FLAIR MRI.
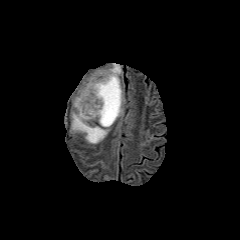
T1-weighted magnetic resonance.
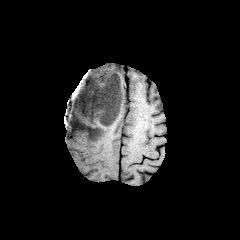
Post-contrast T1-weighted MRI.
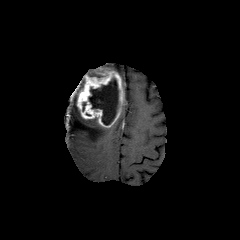
T2-weighted MR image.
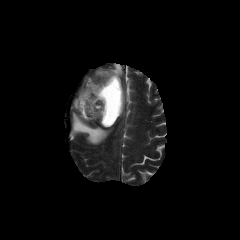
240x240 px. Brain.
Non-enhancing tumor core: left=89, top=79, right=118, bottom=125.
Edema: left=111, top=63, right=122, bottom=76; left=70, top=97, right=110, bottom=144.
Enhancing tumor: left=75, top=69, right=127, bottom=127.